Slice 91 of 155.
FLAIR MR image.
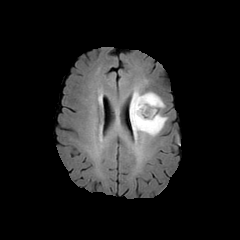
T1-weighted MR image.
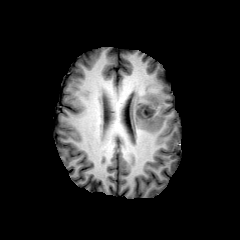
Post-contrast T1-weighted magnetic resonance.
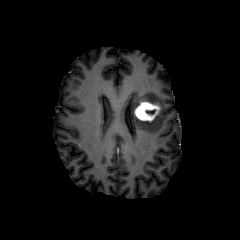
T2-weighted MR.
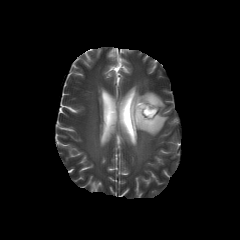
{
  "enhancing_tumor": [
    "134 101 160 122"
  ],
  "edema": [
    "130 87 167 141"
  ]
}